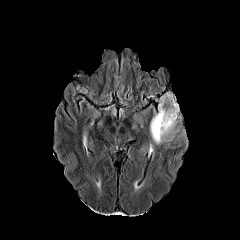
FLAIR MR.
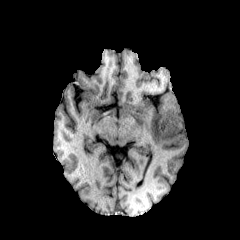
T1-weighted MR image.
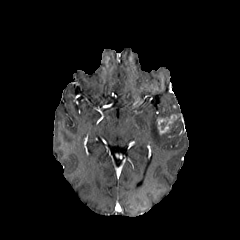
Same slice, post-contrast T1-weighted MRI.
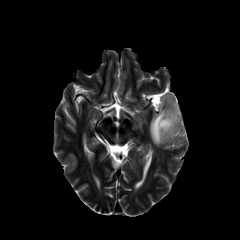
T2-weighted MRI.
{
  "edema": [
    "[x1=149, y1=93, x2=181, y2=146]"
  ],
  "enhancing_tumor": [
    "[x1=157, y1=114, x2=179, y2=136]"
  ]
}